Brain, Field of view 240 mm wide, 1.00 mm slice spacing, Slice 97/155
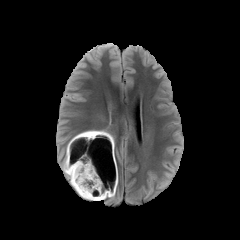
FLAIR MRI.
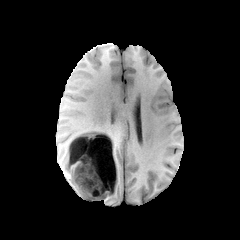
T1-weighted magnetic resonance.
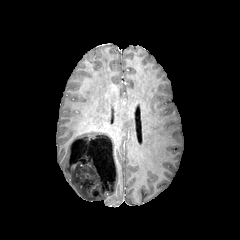
Post-contrast T1-weighted magnetic resonance of the same slice.
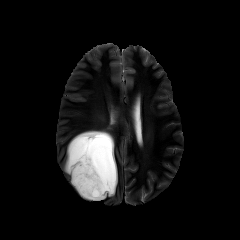
T2-weighted MRI of the same slice.
edema:
  - x1=102, y1=137, x2=114, y2=165
  - x1=64, y1=139, x2=115, y2=200
non-enhancing_tumor_core:
  - x1=66, y1=130, x2=115, y2=198